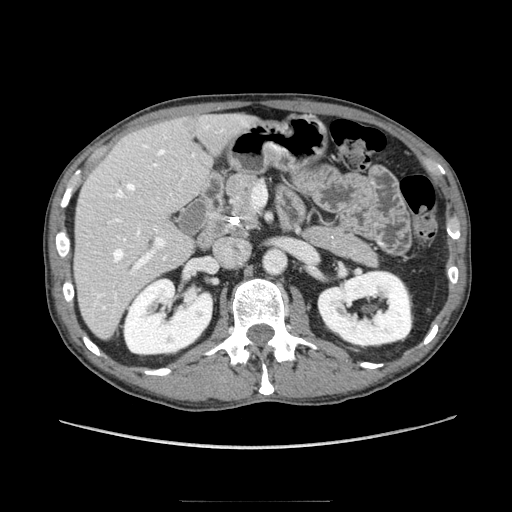 CT.
pancreas: (x1=306, y1=224, x2=376, y2=265), (x1=227, y1=174, x2=257, y2=222)